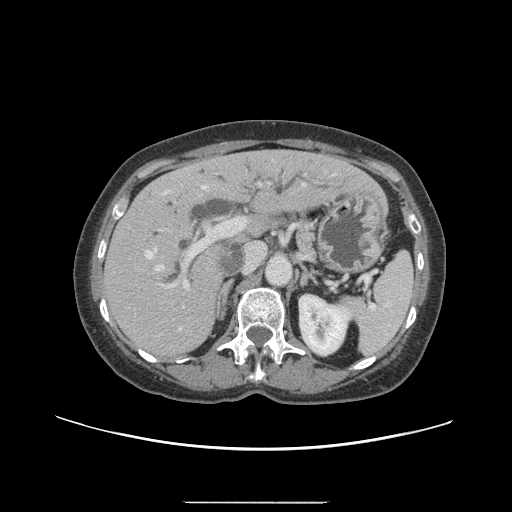 512x512, CT slice
Pancreas = (x1=298, y1=220, x2=314, y2=255).